FLAIR magnetic resonance.
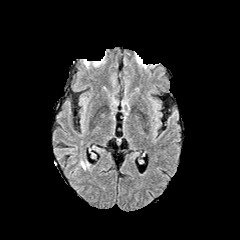
T1-weighted MR.
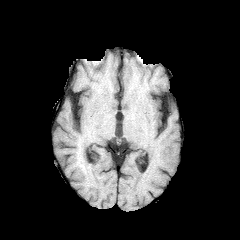
Post-contrast T1-weighted MRI.
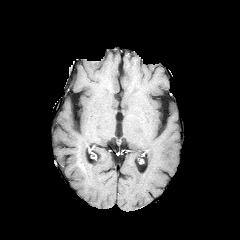
T2-weighted MR.
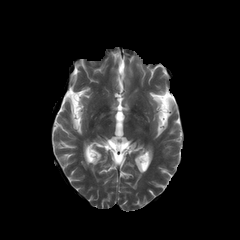
Head
edema:
  - [81, 160, 88, 169]